Image size 512x512 | Liver | Slice 57/134 | CT scan slice 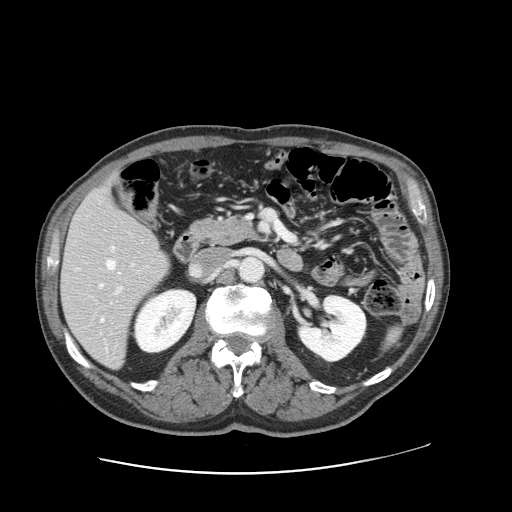

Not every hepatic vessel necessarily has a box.
6 hepatic vessel regions appear at (left=131, top=264, right=133, bottom=265), (left=111, top=246, right=114, bottom=248), (left=107, top=260, right=114, bottom=268), (left=100, top=284, right=102, bottom=286), (left=101, top=318, right=103, bottom=320), (left=115, top=288, right=121, bottom=292).